Head
FLAIR magnetic resonance.
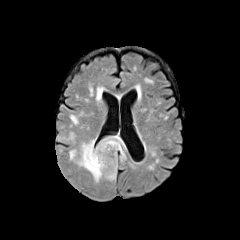
T1-weighted MR image.
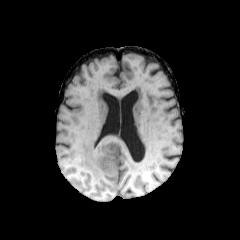
Post-contrast T1-weighted MR image.
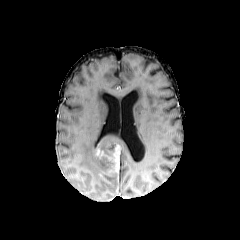
T2-weighted MR image.
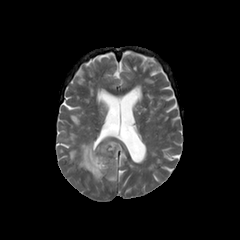
Non-enhancing tumor core = 96,143,118,172.
Edema = 120,149,126,162; 106,174,116,180; 69,129,126,181.
Enhancing tumor = 107,144,120,176.